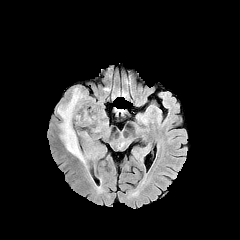
FLAIR magnetic resonance.
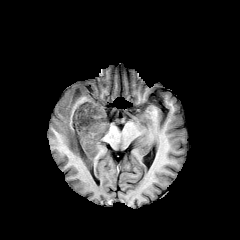
T1-weighted MR image.
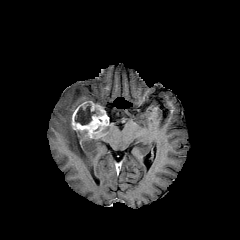
Post-contrast T1-weighted MRI.
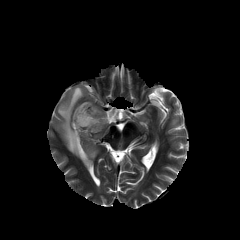
T2-weighted magnetic resonance.
{
  "non-enhancing_tumor_core": [
    "75, 103, 98, 124"
  ],
  "enhancing_tumor": [
    "72, 101, 108, 139"
  ],
  "edema": [
    "57, 87, 100, 168"
  ]
}